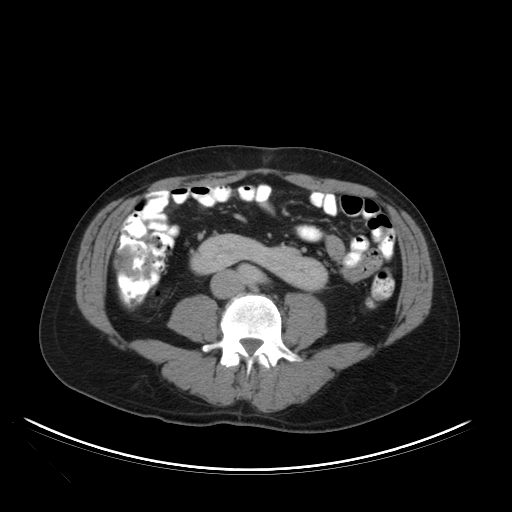

CT scan slice.

Annotated regions:
• colon tumor: left=114, top=245, right=139, bottom=276; left=142, top=254, right=156, bottom=277